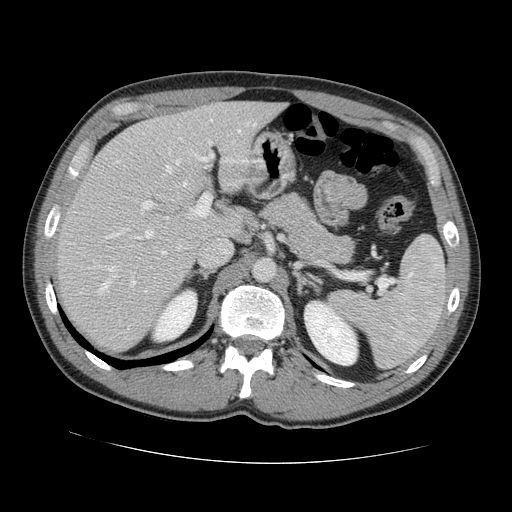
Liver; Computed tomography
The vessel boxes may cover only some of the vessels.
The principal 15 hepatic vessel regions (of 27) are bounded by <box>162,166,171,176</box>, <box>208,140,211,145</box>, <box>131,279,134,285</box>, <box>183,181,186,185</box>, <box>105,227,129,238</box>, <box>179,137,183,141</box>, <box>144,201,151,209</box>, <box>104,266,117,276</box>, <box>129,236,140,238</box>, <box>96,281,108,295</box>, <box>245,122,255,126</box>, <box>114,160,120,163</box>, <box>161,251,165,254</box>, <box>174,159,180,164</box>, <box>144,230,151,237</box>.